Image width 240 mm; Brain; 240x240
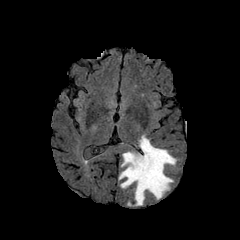
FLAIR magnetic resonance.
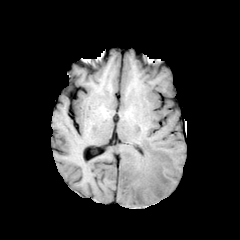
T1-weighted magnetic resonance of the same slice.
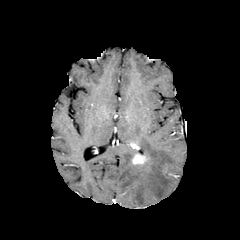
Post-contrast T1-weighted MR image of the same slice.
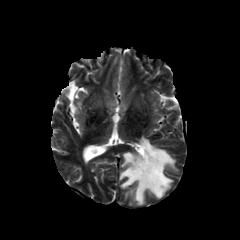
T2-weighted MRI.
Enhancing tumor at (130,151,151,166).
Edema at (119,135,176,205).